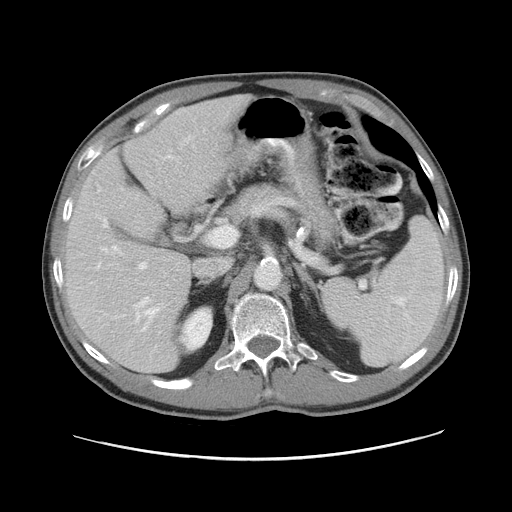
CT image; 512x512; Abdomen

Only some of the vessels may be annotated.
12 hepatic vessel regions appear at x1=139, y1=262, x2=146, y2=268; x1=169, y1=149, x2=171, y2=150; x1=140, y1=303, x2=163, y2=331; x1=103, y1=219, x2=106, y2=227; x1=95, y1=262, x2=100, y2=269; x1=178, y1=147, x2=180, y2=148; x1=135, y1=312, x2=139, y2=323; x1=211, y1=230, x2=218, y2=245; x1=101, y1=247, x2=108, y2=252; x1=134, y1=297, x2=149, y2=308; x1=111, y1=246, x2=121, y2=254; x1=184, y1=136, x2=193, y2=141.